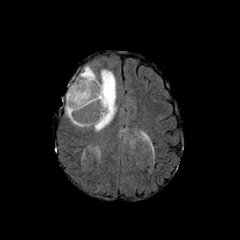
FLAIR MR image.
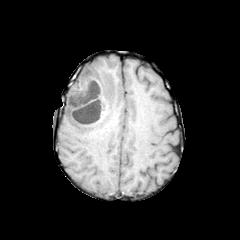
Same slice, T1-weighted MRI.
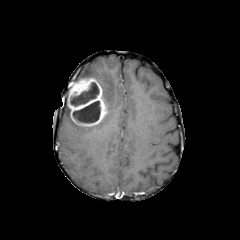
Same slice, post-contrast T1-weighted MR image.
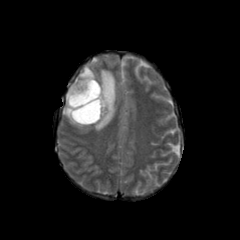
T2-weighted magnetic resonance.
{"enhancing_tumor": ["<bbox>67, 78, 106, 125</bbox>"], "non-enhancing_tumor_core": ["<bbox>72, 100, 100, 123</bbox>", "<bbox>70, 82, 99, 106</bbox>"], "edema": ["<bbox>65, 107, 91, 127</bbox>", "<bbox>75, 65, 116, 131</bbox>"]}